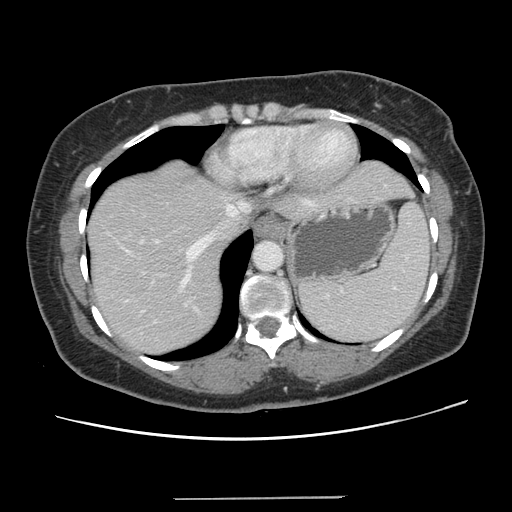
CT
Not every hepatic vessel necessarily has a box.
hepatic vessel: region(125, 250, 128, 251); region(227, 205, 238, 216); region(180, 273, 189, 288); region(155, 240, 158, 241); region(187, 236, 212, 259); region(185, 302, 189, 305); region(240, 203, 246, 209)